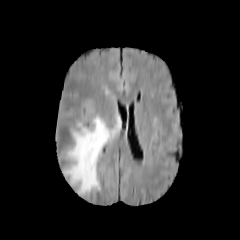
FLAIR magnetic resonance.
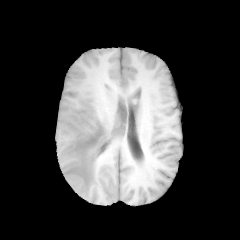
T1-weighted MRI of the same slice.
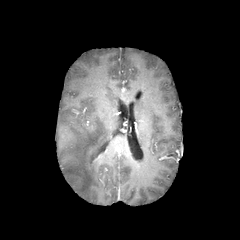
Same slice, post-contrast T1-weighted MR.
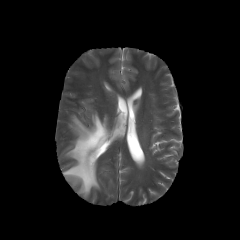
T2-weighted MRI of the same slice.
The edema is located at {"x1": 62, "y1": 113, "x2": 110, "y2": 194}.